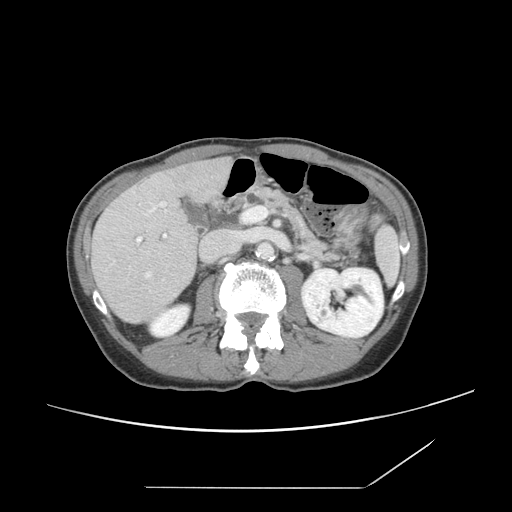
CT. Abdomen. Pancreas: bounding box x1=216 y1=186 x2=317 y2=249.
Pancreatic tumor: bounding box x1=247 y1=193 x2=264 y2=205.